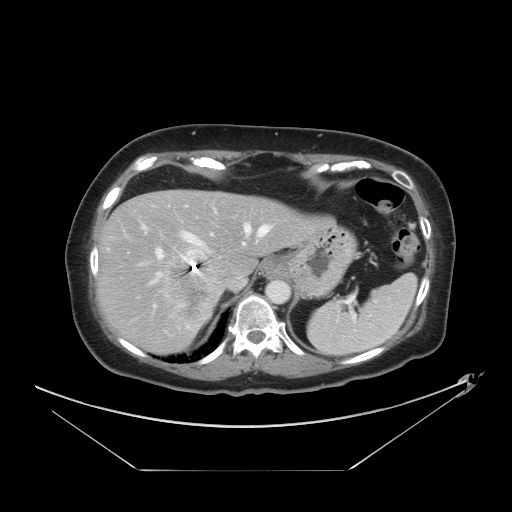
Abdomen, Image size 512x512, CT slice
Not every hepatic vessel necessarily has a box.
liver_tumor:
  - x1=161, y1=252, x2=220, y2=332
hepatic_vessel:
  - x1=155, y1=247, x2=163, y2=259
  - x1=181, y1=232, x2=204, y2=246
  - x1=244, y1=223, x2=250, y2=235
  - x1=151, y1=272, x2=160, y2=283
  - x1=213, y1=208, x2=216, y2=212
  - x1=257, y1=224, x2=270, y2=236
  - x1=210, y1=233, x2=212, y2=235
  - x1=256, y1=241, x2=257, y2=243
  - x1=242, y1=242, x2=245, y2=245
  - x1=142, y1=224, x2=147, y2=232
  - x1=153, y1=304, x2=155, y2=306
  - x1=185, y1=205, x2=187, y2=207